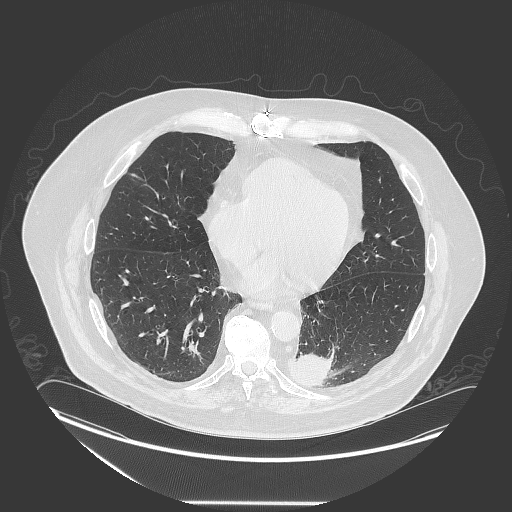
Computed tomography | Chest

Segmented structures:
• lung tumor: rect(292, 346, 351, 387)